Magnetic resonance | Slice 13 of 32 | Hippocampus
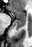 The posterior hippocampus is at x1=15 y1=20 x2=25 y2=29. The anterior hippocampus appears at x1=9 y1=7 x2=25 y2=19.